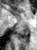 Hippocampus, MR image
Posterior hippocampus at 16,26,28,38.